Field of view 370x370 mm, Computed tomography

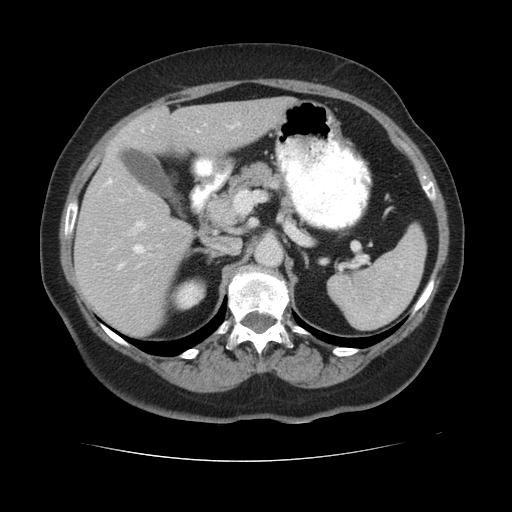 Annotated regions:
* pancreas: region(212, 163, 280, 202); region(210, 218, 230, 225)
* pancreatic tumor: region(208, 199, 235, 224)